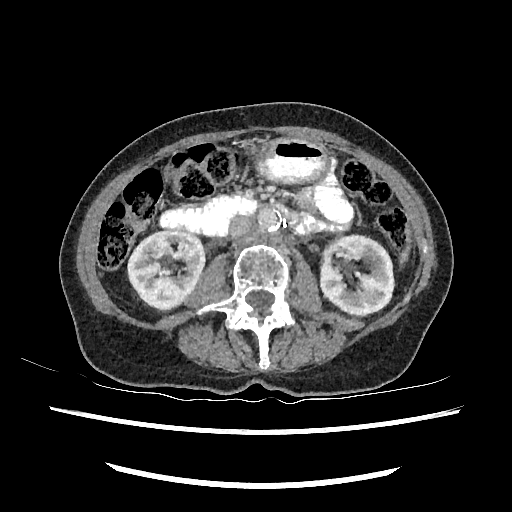

Image size 512x512. CT.

Kidney — <bbox>128, 228, 204, 308</bbox>, <bbox>321, 236, 393, 314</bbox>.